Image size 512x512; Slice 354/677; CT scan slice
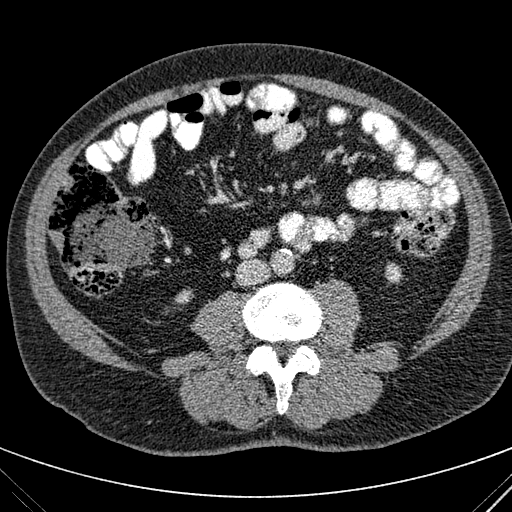
{"kidney": ["rect(175, 290, 190, 302)", "rect(386, 263, 401, 282)"]}